Field of view 240 mm wide, 1.00 mm slice spacing; 240x240 px; Slice index 64; Head
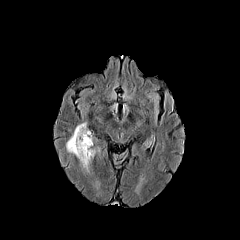
FLAIR magnetic resonance.
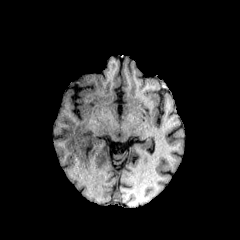
Same slice, T1-weighted MR image.
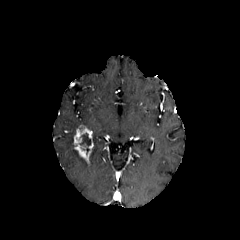
Post-contrast T1-weighted magnetic resonance.
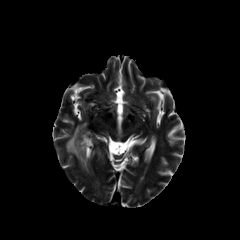
T2-weighted MR image of the same slice.
Non-enhancing tumor core — box(80, 133, 91, 152).
Enhancing tumor — box(73, 125, 93, 162).
Edema — box(88, 146, 106, 163); box(66, 136, 89, 173).